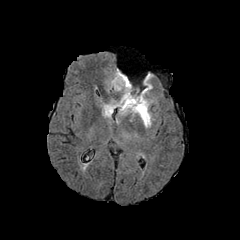
FLAIR MRI.
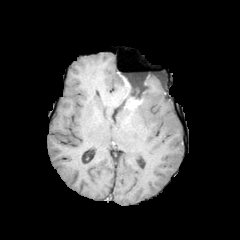
T1-weighted MR of the same slice.
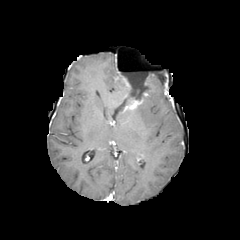
Post-contrast T1-weighted MR image.
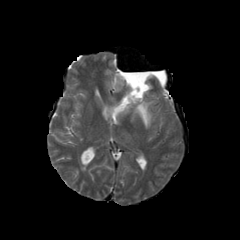
T2-weighted MR image.
Image size 240x240
Non-enhancing tumor core = left=118, top=78, right=147, bottom=109.
Edema = left=110, top=76, right=129, bottom=99; left=102, top=94, right=153, bottom=128; left=140, top=74, right=152, bottom=93.
Enhancing tumor = left=124, top=98, right=142, bottom=111.